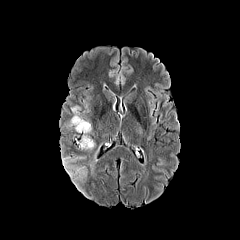
FLAIR MR.
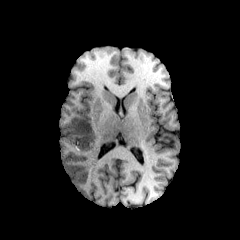
T1-weighted MR image.
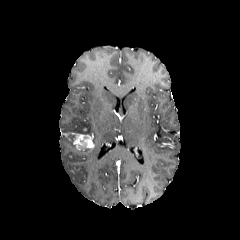
Post-contrast T1-weighted MRI.
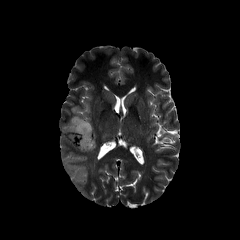
T2-weighted magnetic resonance of the same slice.
Head
Enhancing tumor = [72,134,94,153].
Edema = [69,165,84,181], [88,145,100,173], [66,106,91,134], [62,156,73,166].